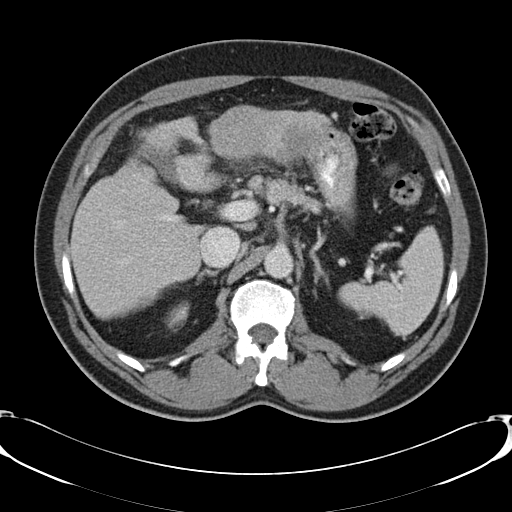 Computed tomography

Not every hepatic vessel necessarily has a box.
hepatic vessel: 129, 257, 131, 258; 159, 215, 169, 220; 151, 199, 152, 201 | liver tumor: 286, 127, 314, 155